FLAIR magnetic resonance.
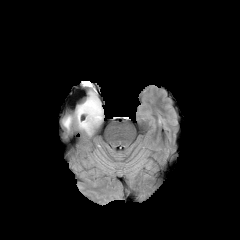
T1-weighted MR image.
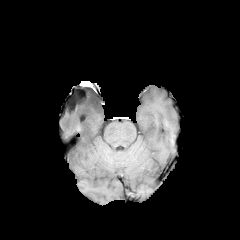
Post-contrast T1-weighted magnetic resonance.
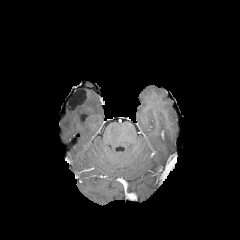
T2-weighted MRI.
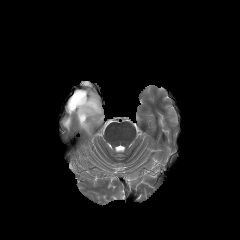
Head
The edema is located at region(62, 90, 103, 134).